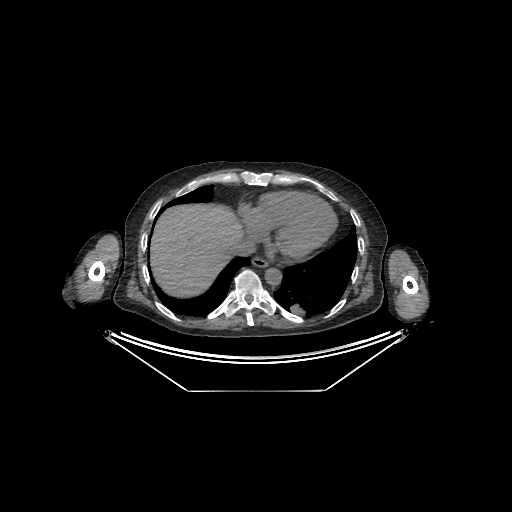

Abdomen, CT slice

Liver: bounding box [150, 203, 244, 296].